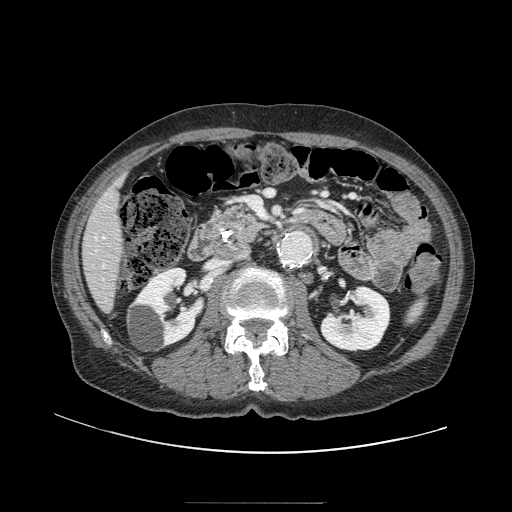
CT image. Image size 512x512. pancreas: (203,205,265,243)